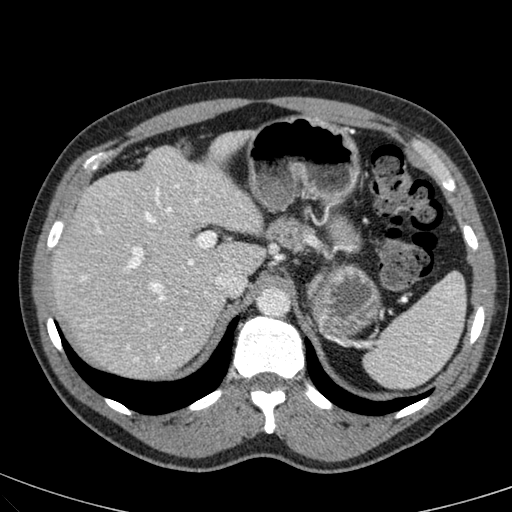

CT slice | Abdomen | 512x512
Liver — bbox=[51, 148, 262, 378]; bbox=[214, 142, 231, 159].